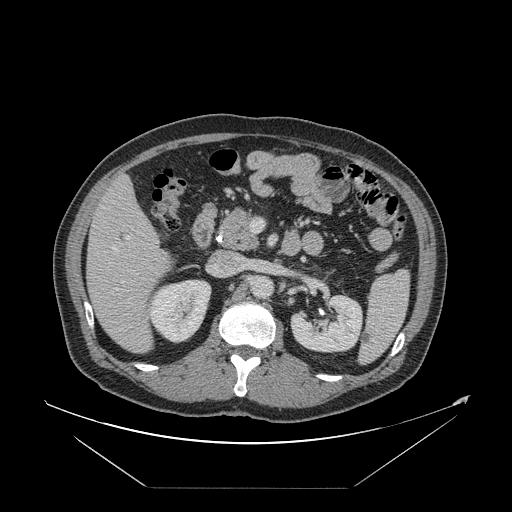

Liver, CT slice
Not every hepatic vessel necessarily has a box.
Hepatic vessel: bounding box 113:247:115:250, 126:237:129:239.